FLAIR MR image.
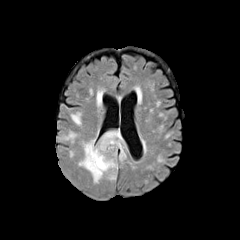
T1-weighted MR.
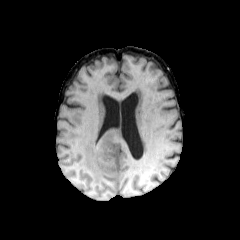
Post-contrast T1-weighted MR image.
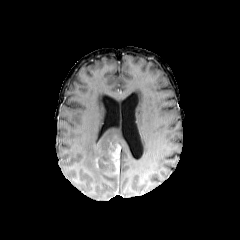
T2-weighted MR image.
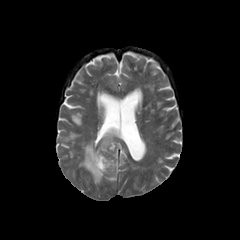
Brain, Image size 240x240
2 edema regions are located at rect(60, 131, 78, 143); rect(78, 128, 127, 183). The enhancing tumor is bounded by rect(104, 144, 120, 178). The non-enhancing tumor core is at rect(96, 152, 114, 172).